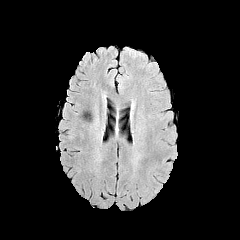
FLAIR MR image.
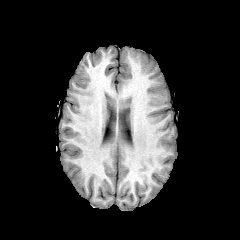
T1-weighted MR image.
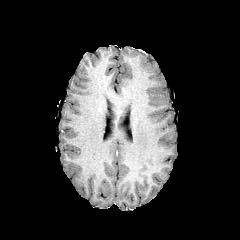
Same slice, post-contrast T1-weighted MR.
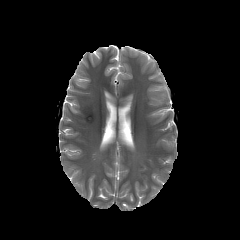
Same slice, T2-weighted MRI.
Head
edema: left=124, top=49, right=141, bottom=57